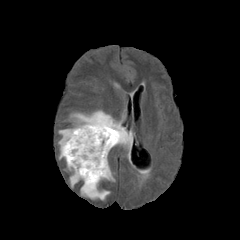
FLAIR MRI.
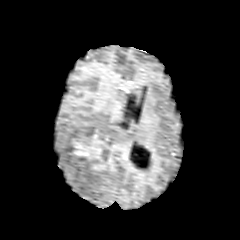
T1-weighted MR image of the same slice.
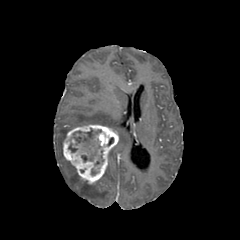
Post-contrast T1-weighted MRI of the same slice.
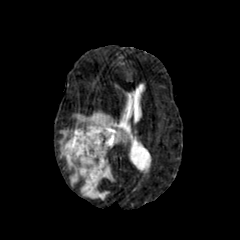
T2-weighted MR.
Image size 240x240.
5 edema regions are bounded by <box>71,111,132,146</box>, <box>80,182,109,200</box>, <box>58,128,69,159</box>, <box>66,162,78,187</box>, <box>103,165,114,181</box>. The enhancing tumor appears at <box>62,123,119,184</box>. The non-enhancing tumor core is located at <box>73,130,97,145</box>.